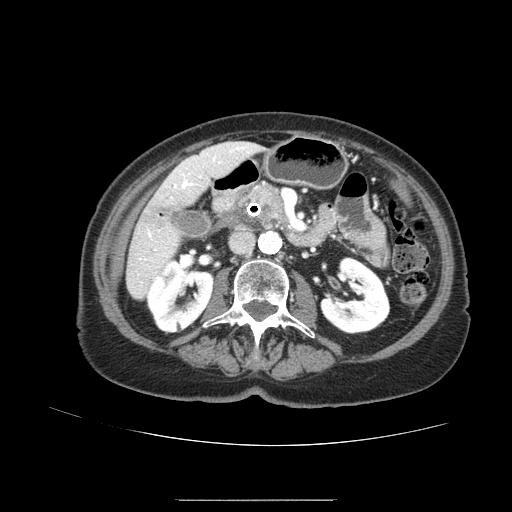 Computed tomography
{
  "pancreatic_tumor": [
    "bbox=[261, 201, 274, 219]"
  ],
  "pancreas": [
    "bbox=[243, 185, 284, 216]"
  ]
}